Field of view 386x386 mm, CT image, Slice 131 of 168

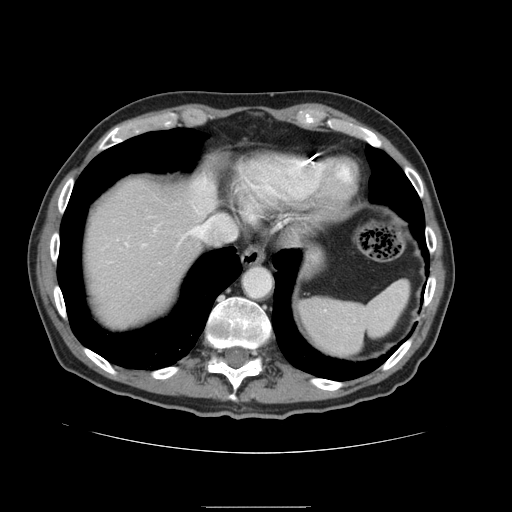
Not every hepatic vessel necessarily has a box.
hepatic vessel: left=190, top=217, right=238, bottom=241